Slice 559/685. Computed tomography. Liver.

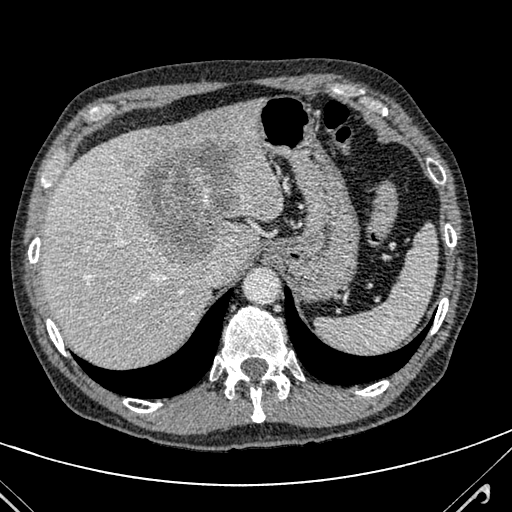 The liver is located at 42,97,283,367. 2 focal liver lesion regions are bounded by 124,159,132,167; 135,137,240,266.